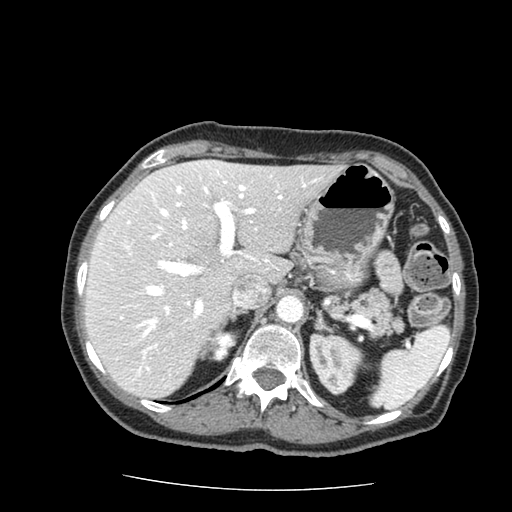
512x512 px. CT image.
pancreas: <box>330,289,404,338</box>